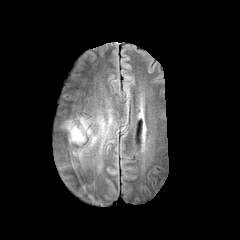
FLAIR MR.
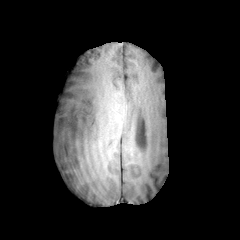
Same slice, T1-weighted MRI.
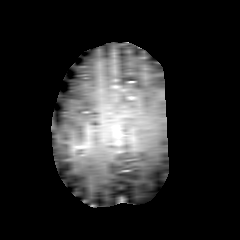
Post-contrast T1-weighted MRI of the same slice.
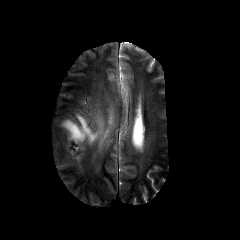
T2-weighted MR image.
Brain.
* non-enhancing tumor core: (left=76, top=148, right=86, bottom=155)
* edema: (left=64, top=116, right=95, bottom=147)